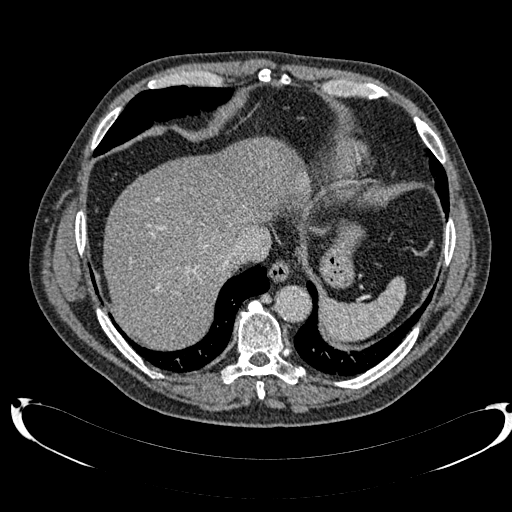 Computed tomography | Abdomen
The liver lesion is at region(163, 152, 233, 213). The liver is bounded by region(103, 138, 306, 348).